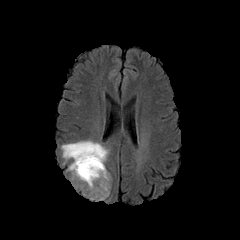
FLAIR magnetic resonance.
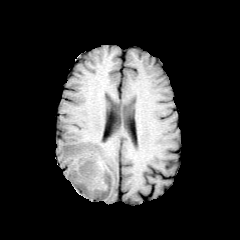
Same slice, T1-weighted magnetic resonance.
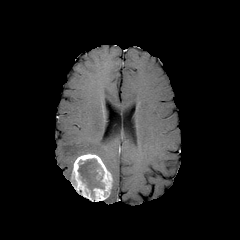
Post-contrast T1-weighted MRI.
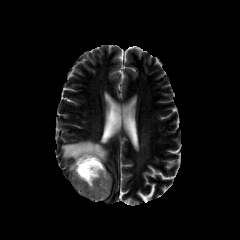
T2-weighted MR image.
Image size 240x240
Annotated regions:
- enhancing tumor: left=70, top=154, right=111, bottom=201
- edema: left=61, top=139, right=108, bottom=173
- non-enhancing tumor core: left=78, top=158, right=103, bottom=188